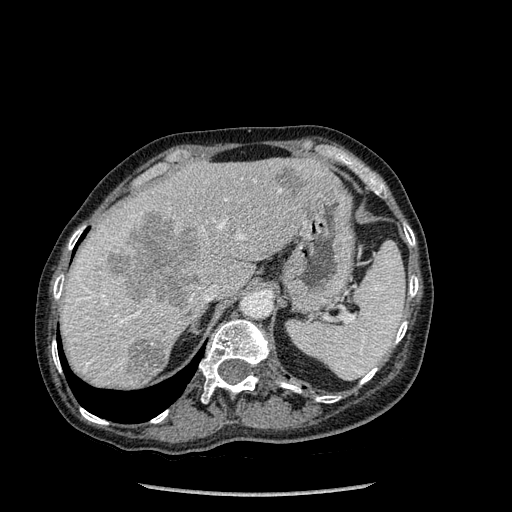 512x512 px, Computed tomography
{
  "lung": [
    "[59,347,200,423]"
  ],
  "liver": [
    "[61,158,341,389]"
  ],
  "bone": [
    "[315,396,340,402]",
    "[404,224,415,245]",
    "[409,275,418,296]",
    "[372,181,386,197]",
    "[394,321,407,343]",
    "[52,340,61,372]",
    "[150,410,168,423]",
    "[360,367,377,384]",
    "[68,227,83,249]",
    "[199,319,268,403]",
    "[278,382,300,392]",
    "[80,408,108,424]",
    "[53,274,63,299]"
  ],
  "liver_lesion": [
    "[275,166,305,198]",
    "[106,210,200,308]",
    "[125,337,164,380]"
  ]
}